FLAIR MRI.
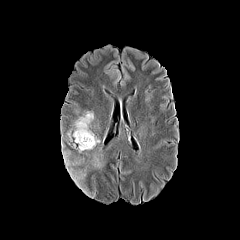
T1-weighted MRI.
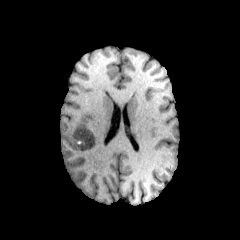
Post-contrast T1-weighted magnetic resonance.
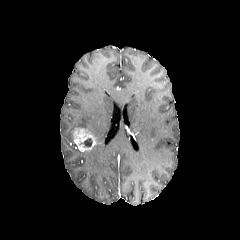
T2-weighted MR image.
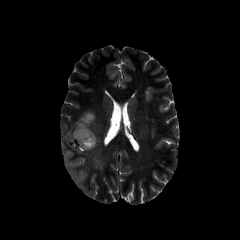
Brain.
Edema: bounding box 91, 132, 103, 168; 62, 152, 85, 185; 66, 128, 73, 142; 73, 112, 94, 128; 72, 143, 89, 155.
Non-enhancing tumor core: bounding box 81, 139, 92, 147.
Enhancing tumor: bounding box 72, 127, 96, 151.